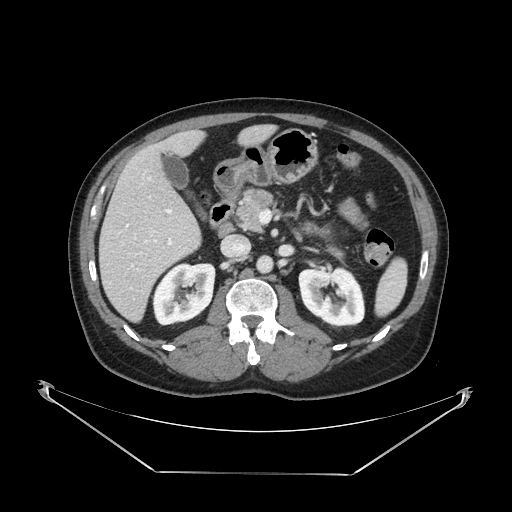
Abdomen, CT

Segmented structures:
- pancreatic tumor: <box>251,191,268,206</box>
- pancreas: <box>237,187,277,231</box>, <box>319,224,351,266</box>